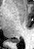 Magnetic resonance; 34x49; Hippocampus
The posterior hippocampus lies within rect(8, 39, 19, 42).